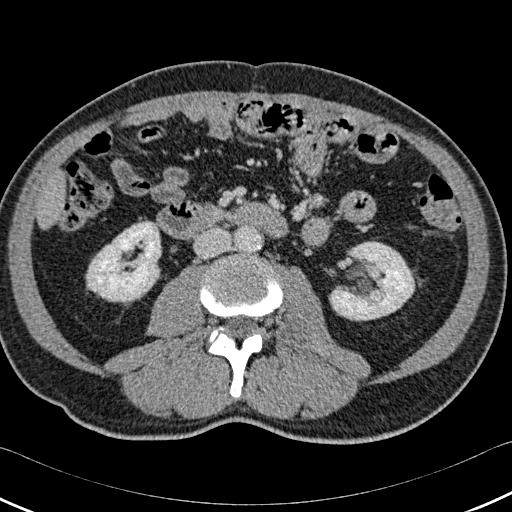
Liver. 512x512. CT. {
  "liver": [
    "region(36, 174, 65, 228)"
  ],
  "kidney": [
    "region(87, 222, 160, 301)",
    "region(330, 242, 413, 319)"
  ],
  "bone": [
    "region(209, 327, 261, 397)",
    "region(200, 260, 282, 316)"
  ]
}